Image size 512x512, Computed tomography, Slice 259 of 461
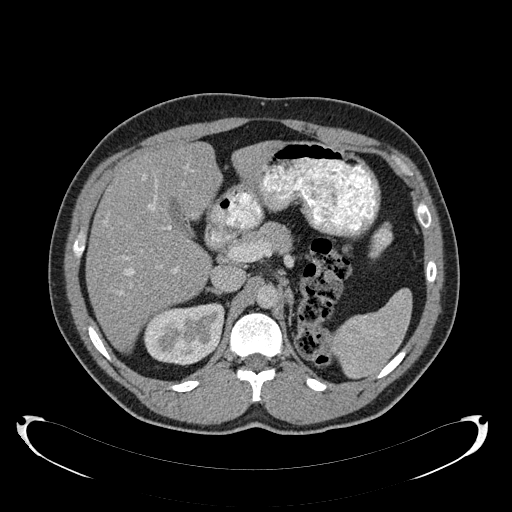 2 liver regions are bounded by 87 143 220 349, 234 143 277 180. The kidney is located at 145 304 223 364.